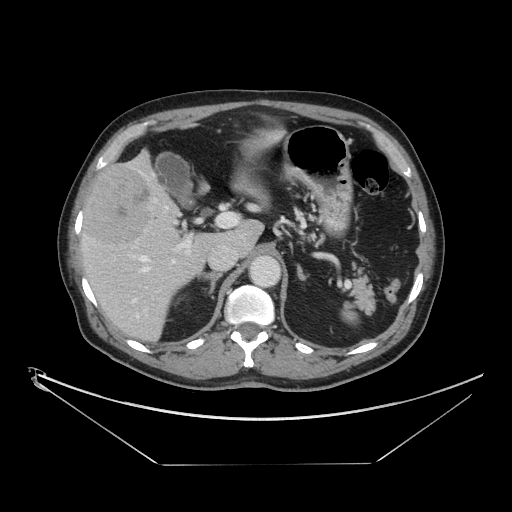

Liver. Computed tomography. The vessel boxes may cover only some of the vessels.
8 hepatic vessel regions are bounded by (137, 256, 148, 261), (155, 199, 156, 201), (143, 267, 149, 271), (172, 260, 174, 262), (133, 299, 137, 302), (178, 243, 189, 254), (136, 313, 138, 317), (165, 206, 167, 208). The liver tumor is bounded by (84, 165, 151, 245).